CT image | Field of view 399x399 mm | Slice 137 of 151 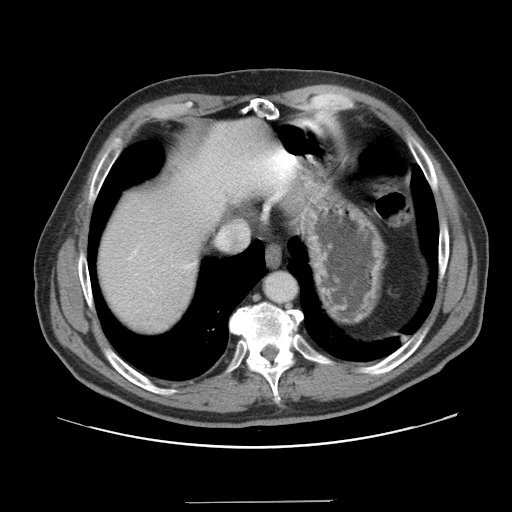
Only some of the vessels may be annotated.
hepatic_vessel:
  - 220, 235, 223, 238